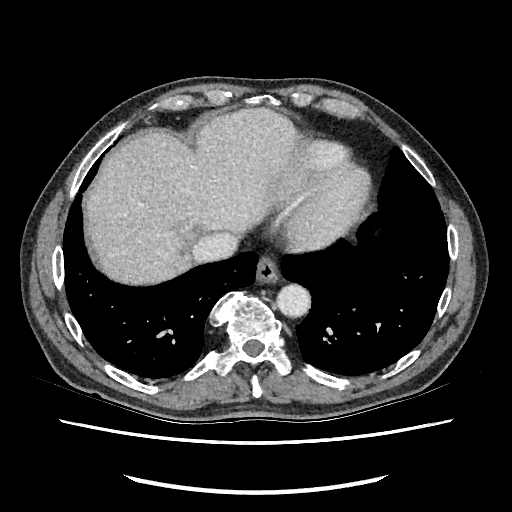
CT scan slice; Abdomen
liver:
  - box=[88, 110, 296, 283]
liver_lesion:
  - box=[181, 223, 203, 245]